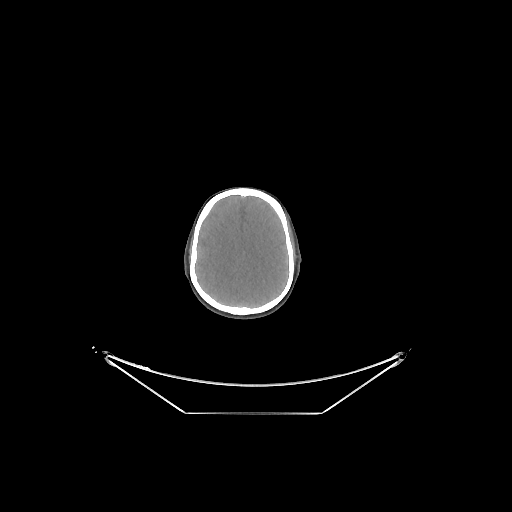 Head, Computed tomography
Brain: box=[195, 195, 288, 307].